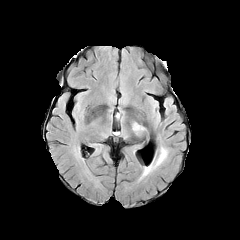
FLAIR MR.
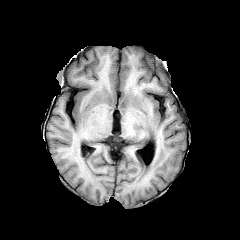
T1-weighted magnetic resonance of the same slice.
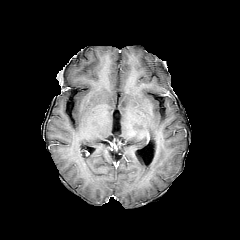
Post-contrast T1-weighted MRI.
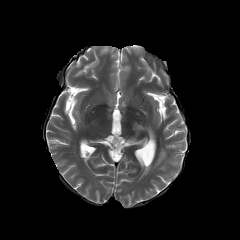
T2-weighted magnetic resonance.
Image size 240x240. Brain.
Annotated regions:
• edema: 140:146:168:178, 132:123:145:130